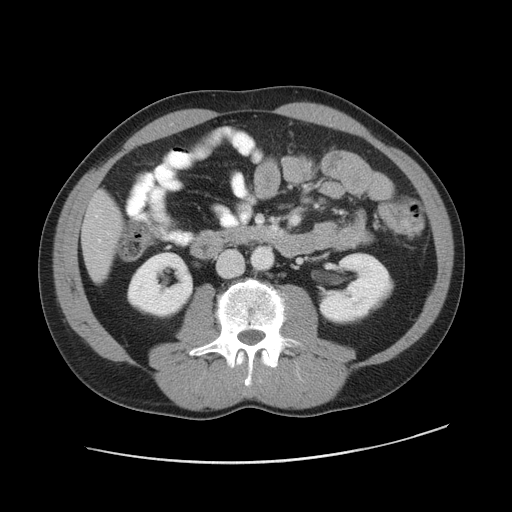

512x512, CT scan slice
colon_tumor:
  - rect(378, 203, 422, 234)